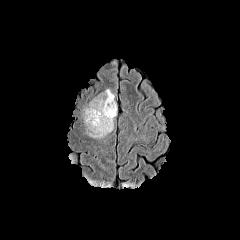
FLAIR magnetic resonance.
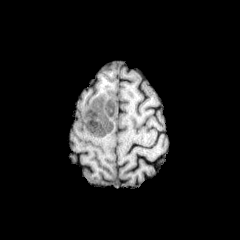
Same slice, T1-weighted MRI.
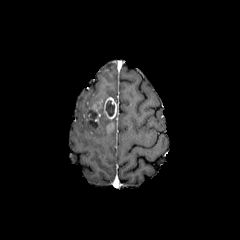
Post-contrast T1-weighted MRI of the same slice.
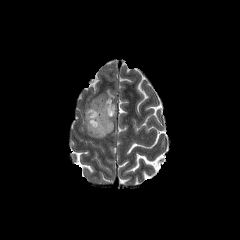
T2-weighted MR image of the same slice.
<segmentation>
  <enhancing_tumor>(91,99,102,117), (104,98,117,119), (106,122,113,133)</enhancing_tumor>
  <non-enhancing_tumor_core>(87,110,100,128), (106,101,114,116)</non-enhancing_tumor_core>
  <edema>(84,113,111,138)</edema>
</segmentation>